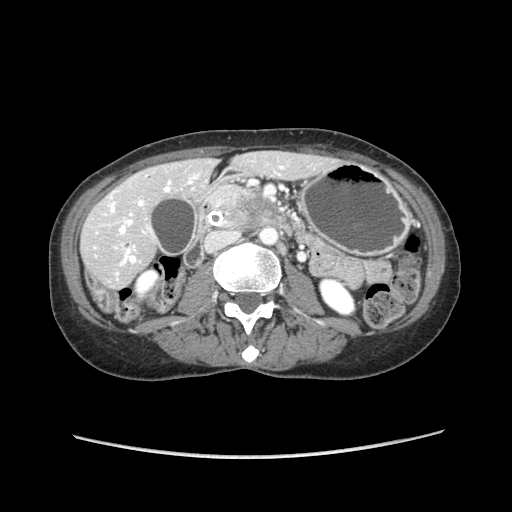 CT scan slice, 512x512
Pancreatic tumor: box=[226, 194, 272, 229].
Pancreas: box=[251, 199, 280, 228]; box=[206, 186, 255, 229].